CT scan slice. Abdomen. Field of view 407 mm wide, 1.50 mm slice spacing.
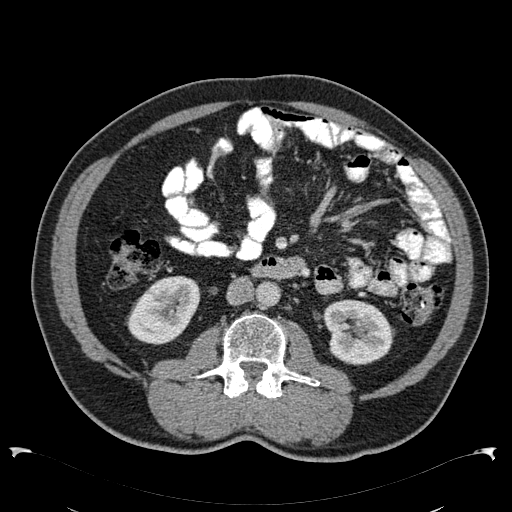

Kidney = <box>127,276,199,344</box>, <box>324,300,392,364</box>.